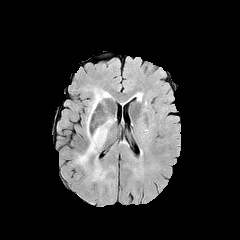
FLAIR MR image.
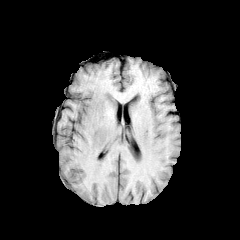
Same slice, T1-weighted MRI.
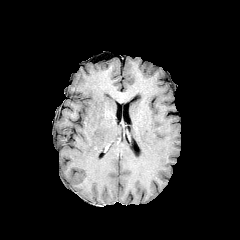
Post-contrast T1-weighted MR image.
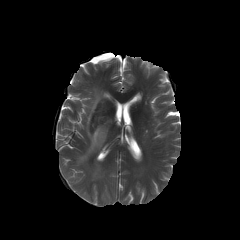
T2-weighted MRI.
Brain
edema:
  - 92,162,105,180
  - 76,87,111,166